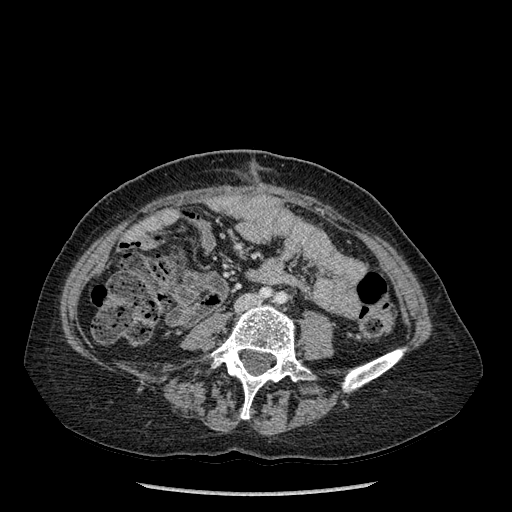
CT image. 512x512. 2 bone regions are located at <box>210,303,309,419</box>, <box>342,348,405,391</box>.